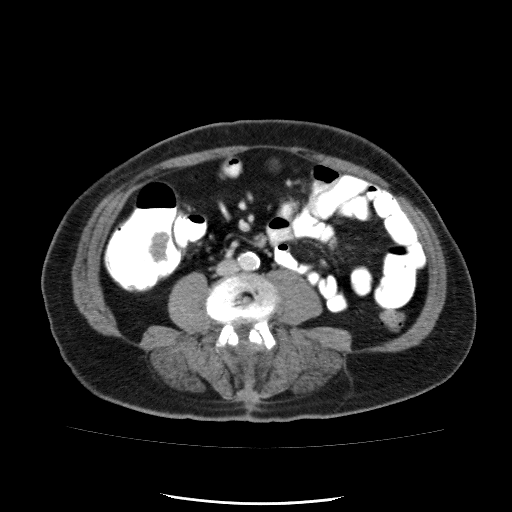
Image size 512x512, Computed tomography

Colon tumor = [148, 231, 168, 262].